Field of view 398 mm wide, 5.00 mm slice spacing | CT image 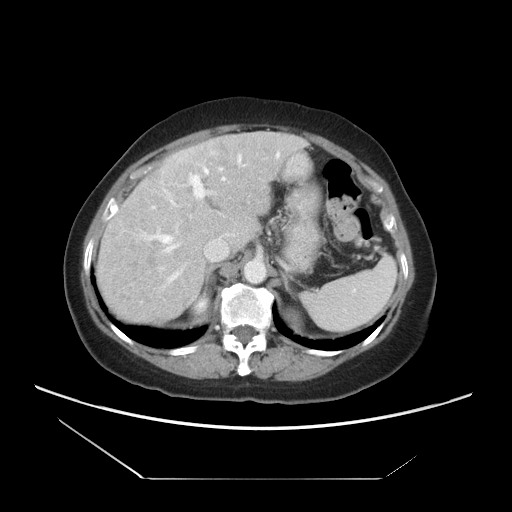 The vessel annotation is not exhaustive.
The liver tumor appears at x1=209 y1=144 x2=230 y2=165. 12 hepatic vessel regions are located at x1=189 y1=173 x2=206 y2=197, x1=170 y1=200 x2=175 y2=205, x1=198 y1=164 x2=208 y2=174, x1=141 y1=229 x2=178 y2=252, x1=176 y1=227 x2=177 y2=229, x1=219 y1=167 x2=222 y2=170, x1=237 y1=154 x2=244 y2=166, x1=222 y1=177 x2=225 y2=180, x1=160 y1=267 x2=163 y2=270, x1=168 y1=270 x2=181 y2=281, x1=152 y1=206 x2=154 y2=208, x1=276 y1=152 x2=279 y2=157.